Computed tomography | Slice 147/466 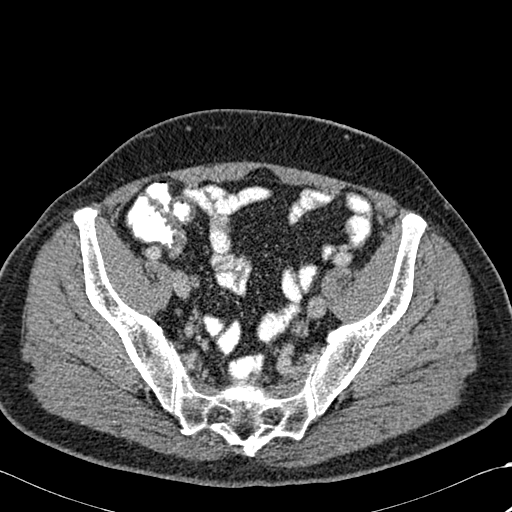

The bone is at region(74, 208, 426, 455).